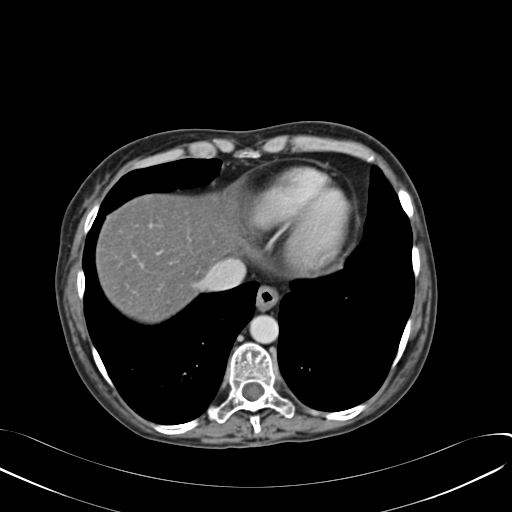

CT scan slice

Liver — (x1=96, y1=196, x2=239, y2=320).